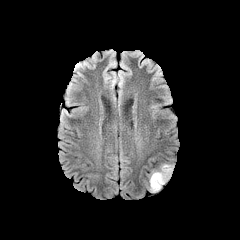
FLAIR MR image.
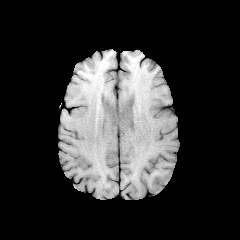
T1-weighted MR.
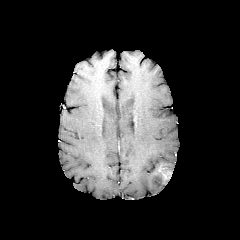
Post-contrast T1-weighted MR.
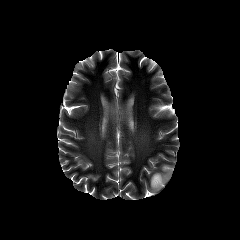
Same slice, T2-weighted MR.
240x240 px
<segmentation>
  <edema>x1=149 y1=164 x2=174 y2=192</edema>
</segmentation>